FLAIR MR.
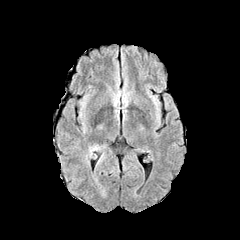
T1-weighted MR image.
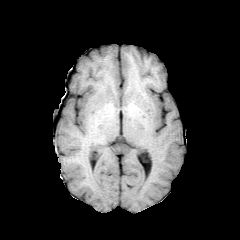
Post-contrast T1-weighted MR image.
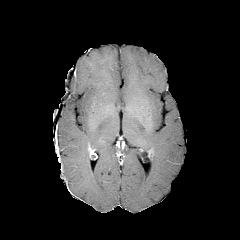
T2-weighted magnetic resonance.
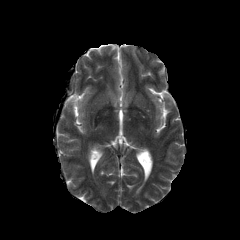
240x240 px
2 edema regions are bounded by [x1=92, y1=144, x2=105, y2=151], [x1=97, y1=150, x2=106, y2=164].